CT scan slice. Slice 272/366.

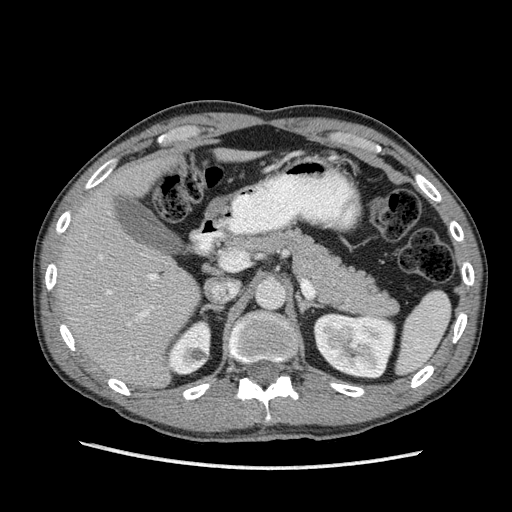

Segmented structures:
- liver: [53,153,200,390], [213,148,252,161]
- kidney: [170,323,209,373], [315,315,393,377]